CT slice, Slice index 31, Field of view 330 mm wide, 2.50 mm slice spacing

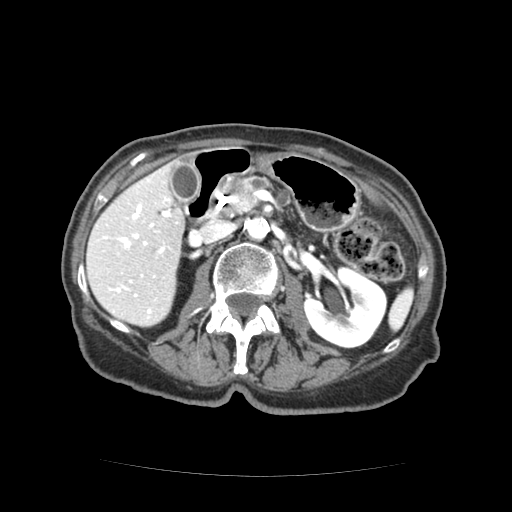
The pancreatic tumor is bounded by bbox=[231, 179, 251, 202]. The pancreas lies within bbox=[223, 177, 270, 212].